FLAIR MRI.
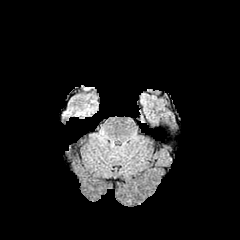
T1-weighted magnetic resonance.
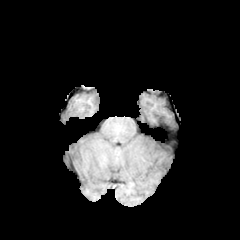
Post-contrast T1-weighted MRI.
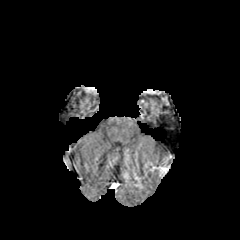
T2-weighted MR image.
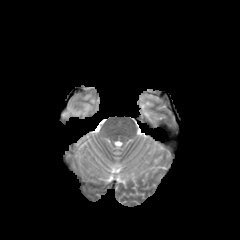
Head. 240x240.
edema: <box>62,105,84,117</box>